FLAIR MRI.
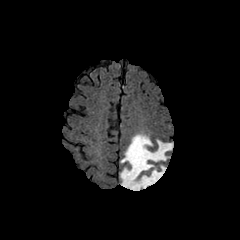
T1-weighted MRI.
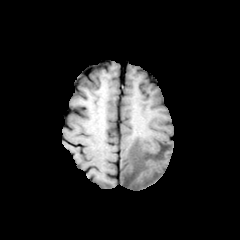
Post-contrast T1-weighted MRI.
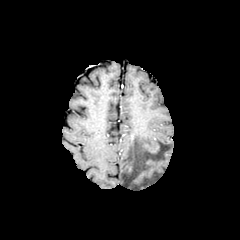
T2-weighted MR.
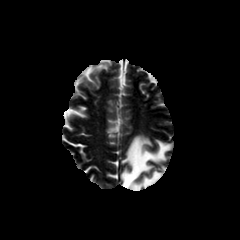
{
  "edema": [
    "region(120, 134, 173, 190)"
  ]
}